Slice 70 of 155
FLAIR MR.
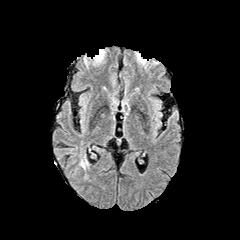
T1-weighted MRI.
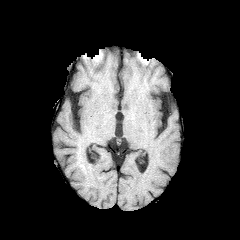
Post-contrast T1-weighted MR image.
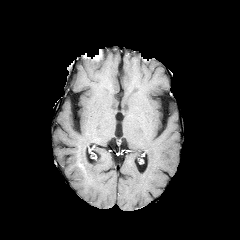
T2-weighted MR image.
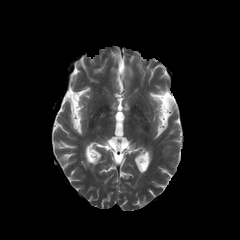
{"edema": ["rect(80, 150, 88, 168)"]}